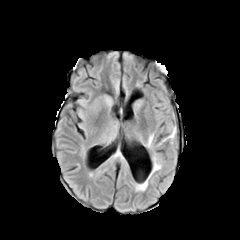
FLAIR magnetic resonance.
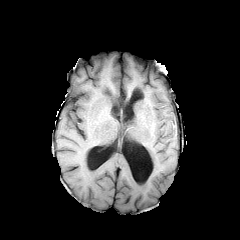
T1-weighted magnetic resonance.
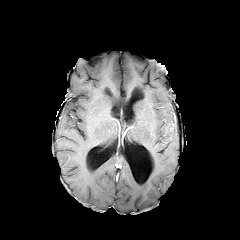
Post-contrast T1-weighted MRI.
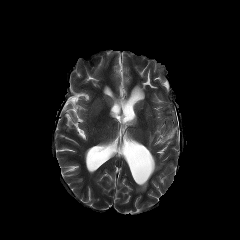
T2-weighted MR image.
edema:
  - bbox=[148, 134, 153, 147]
  - bbox=[162, 126, 176, 142]
  - bbox=[152, 155, 162, 173]
  - bbox=[136, 179, 148, 191]